FLAIR MR.
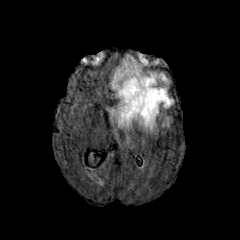
T1-weighted MR image.
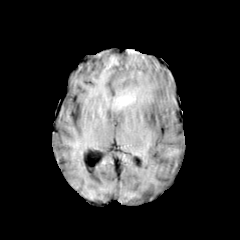
Post-contrast T1-weighted MR image.
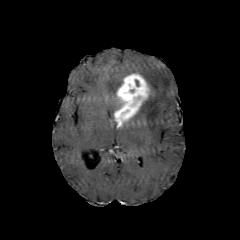
T2-weighted MR.
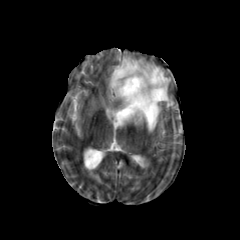
Head, 240x240 px
Enhancing tumor: {"x1": 114, "y1": 73, "x2": 149, "y2": 127}.
Edema: {"x1": 110, "y1": 55, "x2": 173, "y2": 130}.